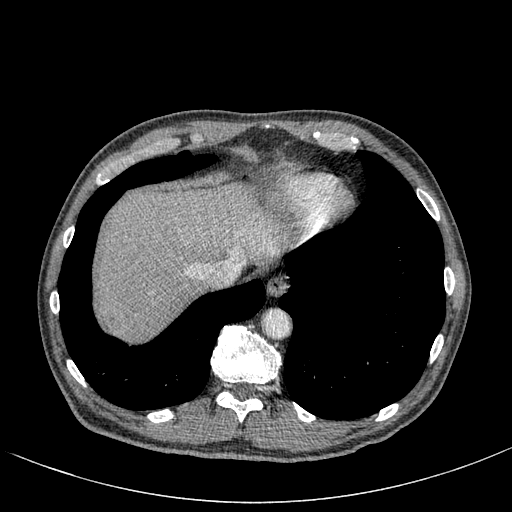
Image size 512x512 | CT
liver: (95,187,282,339) | focal liver lesion: (104,314,117,331)